Slice 46 of 84 | Image size 512x512 | Computed tomography
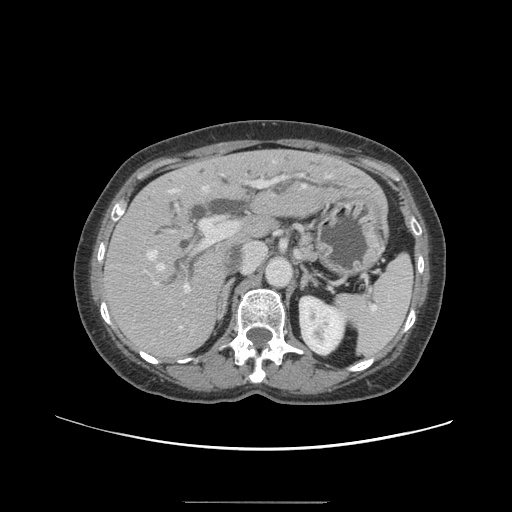

pancreas:
  - l=300, t=235, r=312, b=257